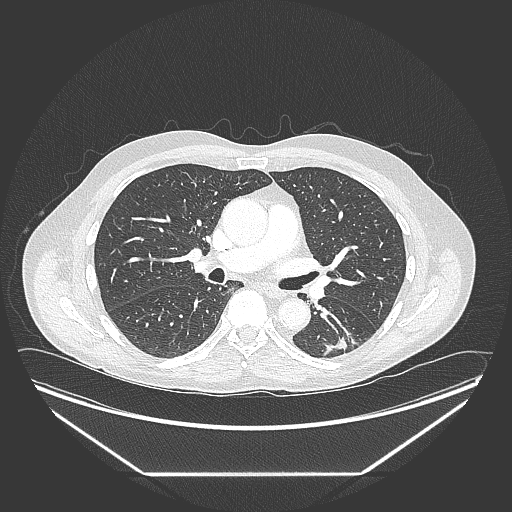 Image size 512x512, CT image

• lung tumor: x1=319, y1=331, x2=363, y2=356